CT; Abdomen; 512x512 px 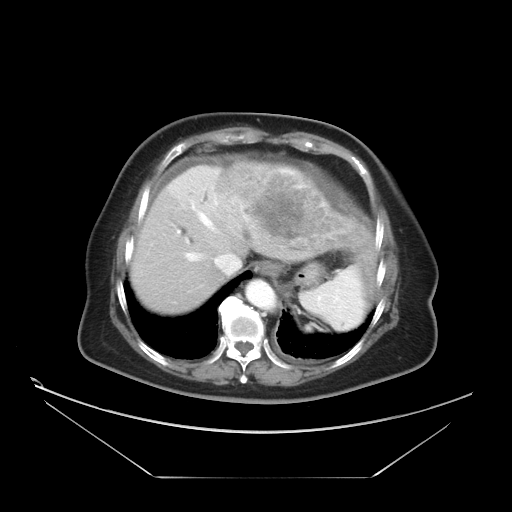 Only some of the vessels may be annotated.
Liver tumor = (left=228, top=163, right=324, bottom=243).
Hepatic vessel = (left=177, top=230, right=180, bottom=233), (left=182, top=253, right=204, bottom=265), (left=215, top=199, right=216, bottom=204), (left=193, top=206, right=214, bottom=229), (left=186, top=272, right=192, bottom=275), (left=215, top=256, right=223, bottom=267).